Brain.
FLAIR magnetic resonance.
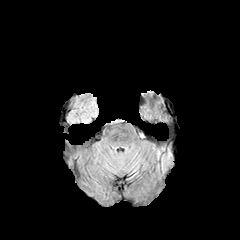
T1-weighted MR image.
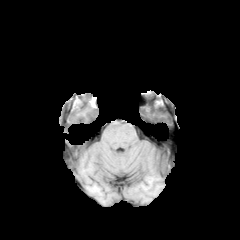
Post-contrast T1-weighted MR image.
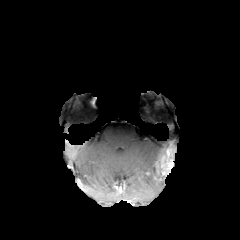
T2-weighted MRI.
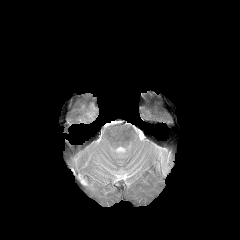
Annotated regions:
- non-enhancing tumor core: <bbox>152, 146, 175, 176</bbox>